FLAIR MR image.
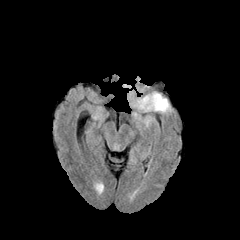
T1-weighted magnetic resonance.
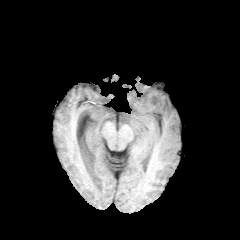
Post-contrast T1-weighted MR image.
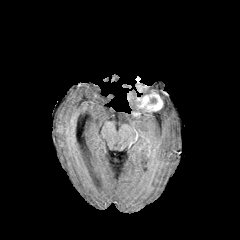
T2-weighted MRI.
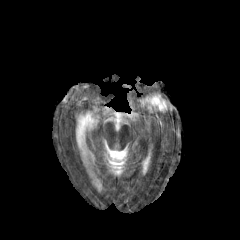
The edema is located at box=[129, 92, 171, 112]. The non-enhancing tumor core lies within box=[149, 97, 158, 104]. The enhancing tumor appears at box=[136, 93, 162, 110].